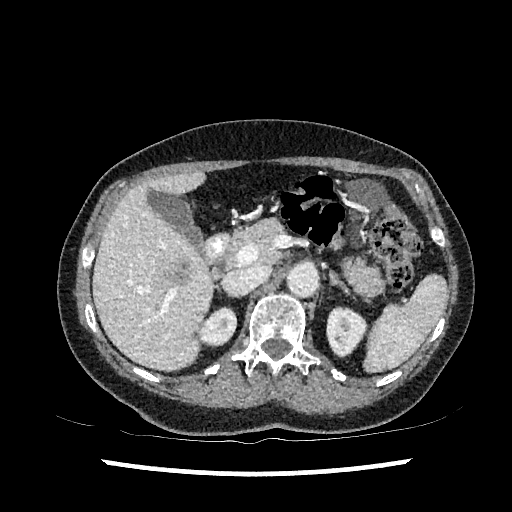

CT image. 512x512 px. Abdomen.

Liver = 94, 172, 212, 370.
Hepatic lesion = 165, 258, 192, 284.
Kidney = 200, 309, 235, 343; 327, 308, 365, 355.